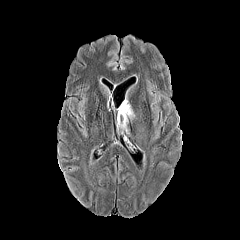
FLAIR magnetic resonance.
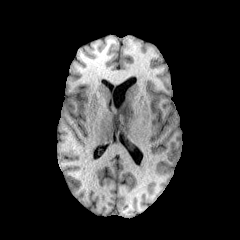
T1-weighted MRI of the same slice.
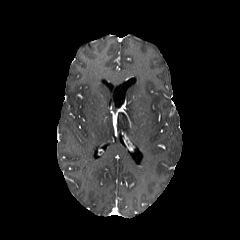
Post-contrast T1-weighted MRI.
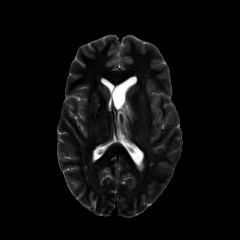
T2-weighted MR of the same slice.
Image size 240x240
{"enhancing_tumor": ["118 100 128 115"], "edema": ["126 104 134 121"], "non-enhancing_tumor_core": ["117 112 130 122"]}